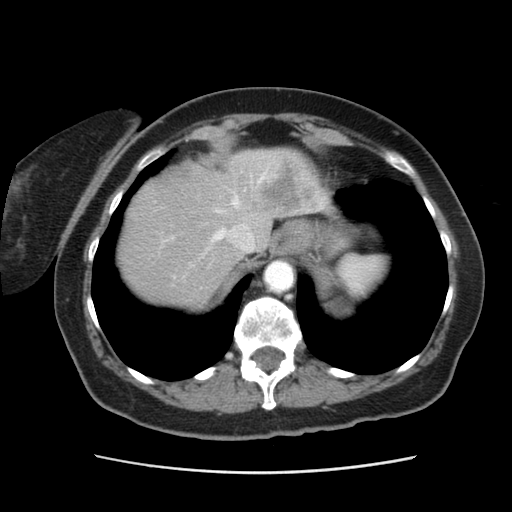
Computed tomography | 512x512 px
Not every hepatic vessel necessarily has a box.
Liver tumor — <bbox>244, 156, 319, 214</bbox>.
Hepatic vessel — <bbox>232, 198, 238, 205</bbox>, <bbox>217, 209, 222, 212</bbox>, <bbox>214, 219, 263, 251</bbox>.